FLAIR magnetic resonance.
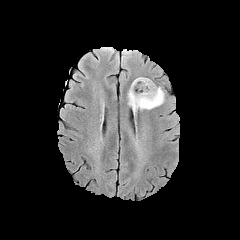
T1-weighted magnetic resonance.
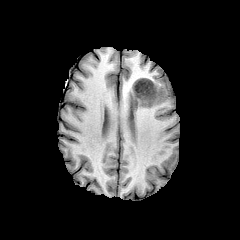
Post-contrast T1-weighted MR.
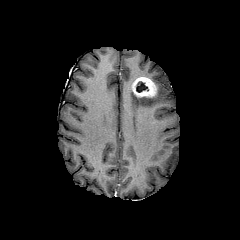
T2-weighted MR image.
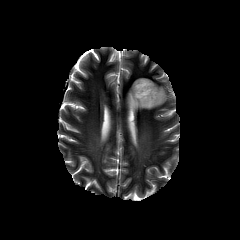
Image size 240x240 | Brain
non-enhancing tumor core: [x1=134, y1=93, x2=156, y2=100], [x1=135, y1=81, x2=148, y2=92] | edema: [x1=127, y1=84, x2=165, y2=118] | enhancing tumor: [x1=131, y1=77, x2=156, y2=97]